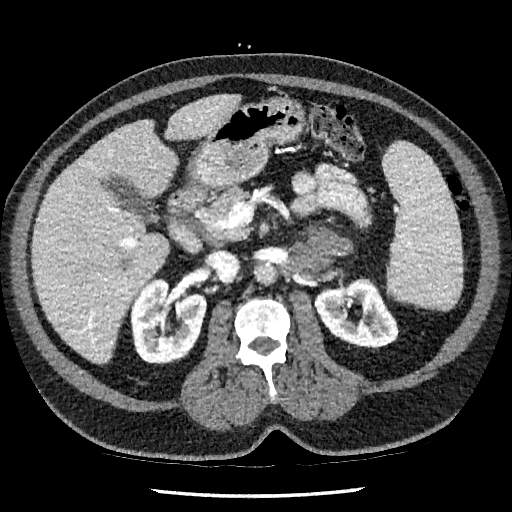 CT scan slice
kidney:
  - 131, 280, 205, 362
  - 315, 280, 397, 346
liver_lesion:
  - 121, 259, 132, 270
liver:
  - 32, 120, 177, 362
  - 165, 94, 238, 139